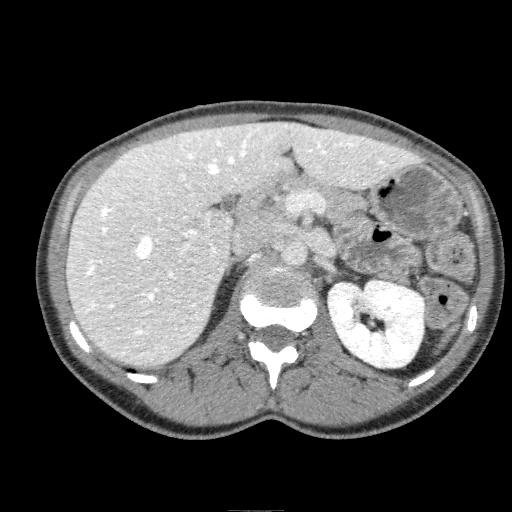
512x512, Computed tomography
kidney:
  - l=328, t=281, r=423, b=367
liver:
  - l=66, t=121, r=420, b=366
liver_lesion:
  - l=285, t=125, r=295, b=134
  - l=208, t=211, r=226, b=228